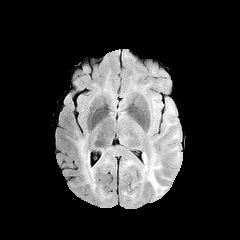
FLAIR MRI.
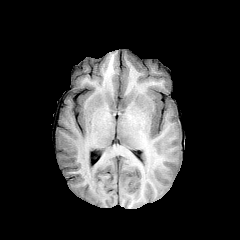
T1-weighted MR.
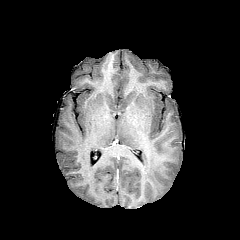
Same slice, post-contrast T1-weighted magnetic resonance.
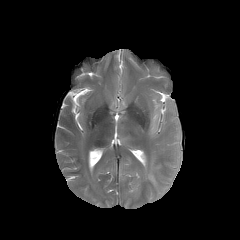
T2-weighted MR image of the same slice.
Image size 240x240
{"edema": ["[141, 156, 166, 189]", "[78, 142, 95, 183]"]}